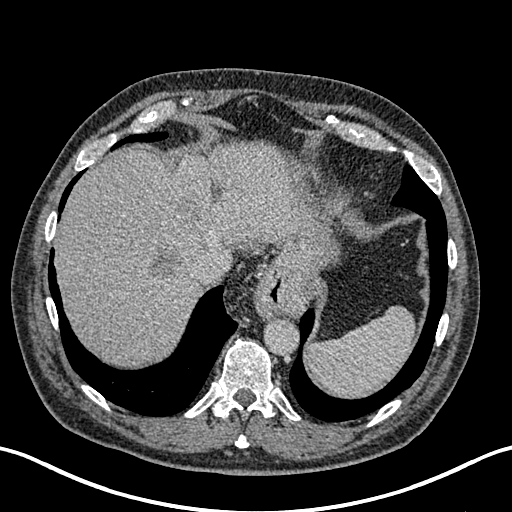

CT slice, Abdomen
Liver at [56,143,335,364].
Hepatic lesion at [148,244,184,281], [177,196,213,218], [208,186,221,198].